FLAIR MR image.
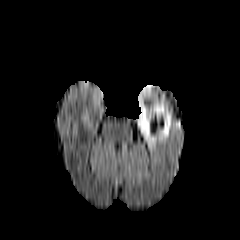
T1-weighted magnetic resonance.
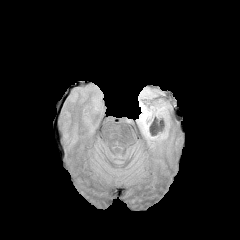
Post-contrast T1-weighted MR image.
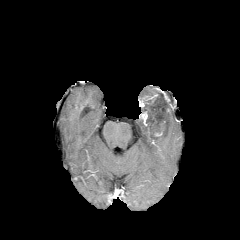
T2-weighted MR image.
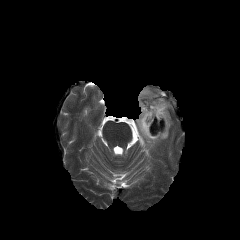
enhancing_tumor:
  - {"x1": 139, "y1": 111, "x2": 147, "y2": 125}
edema:
  - {"x1": 137, "y1": 86, "x2": 173, "y2": 149}